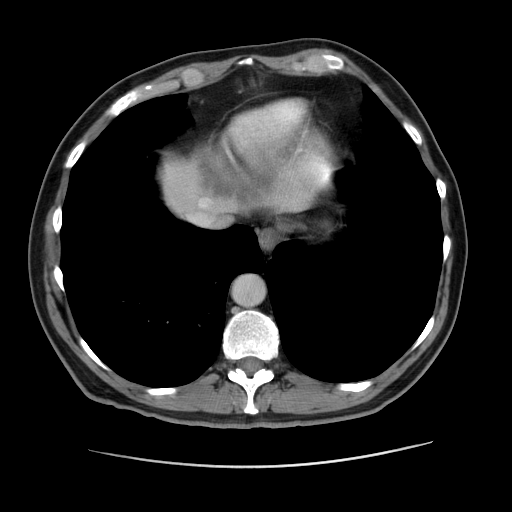 Computed tomography; Liver

focal_liver_lesion:
  - <bbox>198, 148, 268, 201</bbox>
liver:
  - <bbox>160, 132, 328, 228</bbox>